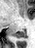
MRI slice. Medial temporal lobe.

Posterior hippocampus at <box>15,30,26,38</box>.